Slice 20/36; Hippocampus; Field of view 35x50 mm; MR image 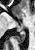

Annotated regions:
- posterior hippocampus: (16,31,25,43)